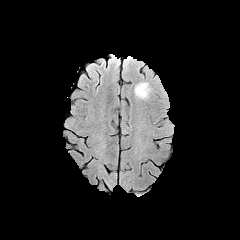
FLAIR magnetic resonance.
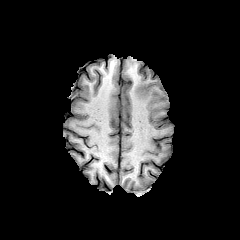
T1-weighted MR.
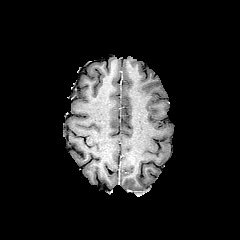
Post-contrast T1-weighted MR.
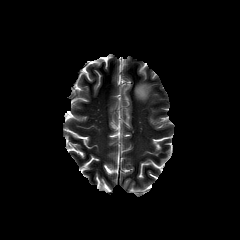
T2-weighted MR.
The edema is at 134, 82, 152, 100.